Slice 253/391, CT slice

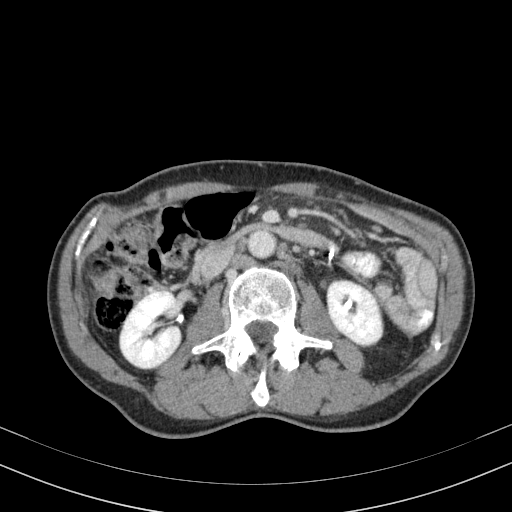
{"kidney": ["120,291,179,367", "328,281,381,343"]}